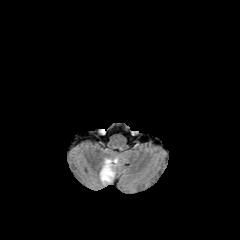
FLAIR MR image.
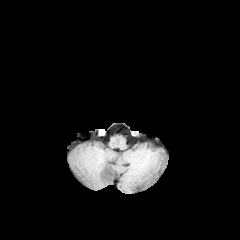
T1-weighted magnetic resonance.
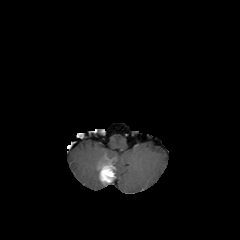
Post-contrast T1-weighted MRI.
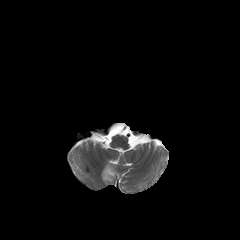
Same slice, T2-weighted MRI.
240x240 px.
Enhancing tumor = (left=101, top=169, right=111, bottom=178).